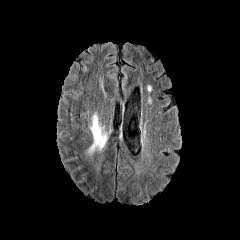
FLAIR MR.
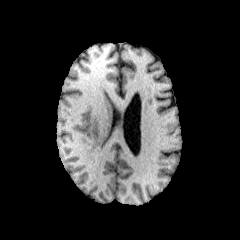
T1-weighted MRI.
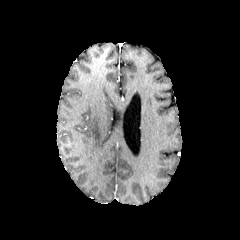
Post-contrast T1-weighted MR image of the same slice.
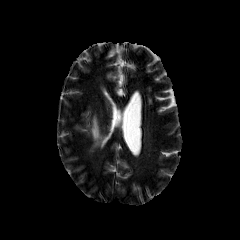
Same slice, T2-weighted MR image.
Findings:
* edema: [x1=90, y1=113, x2=107, y2=150]